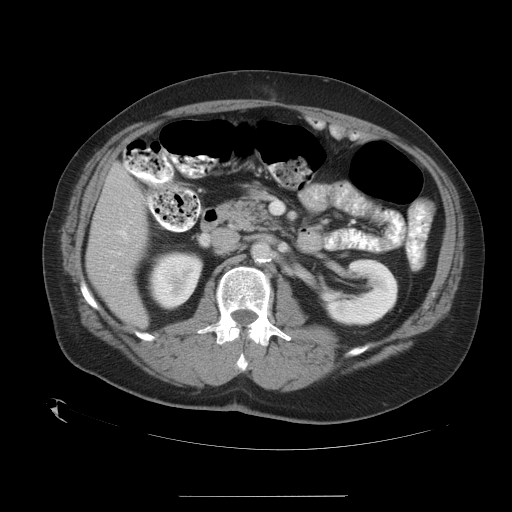
Liver; CT

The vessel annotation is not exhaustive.
* hepatic vessel: <bbox>117, 252, 120, 254</bbox>, <bbox>123, 233, 127, 239</bbox>, <bbox>110, 265, 113, 269</bbox>, <bbox>134, 213, 137, 218</bbox>, <bbox>117, 231, 118, 233</bbox>